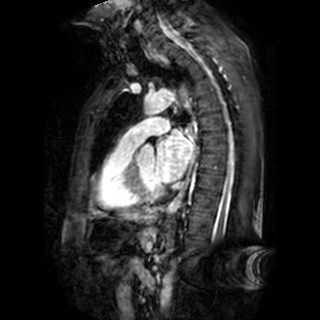

Magnetic resonance
The left atrium is bounded by bbox(155, 129, 193, 182).